Abdomen | 512x512 px | Slice 49/104 | CT image

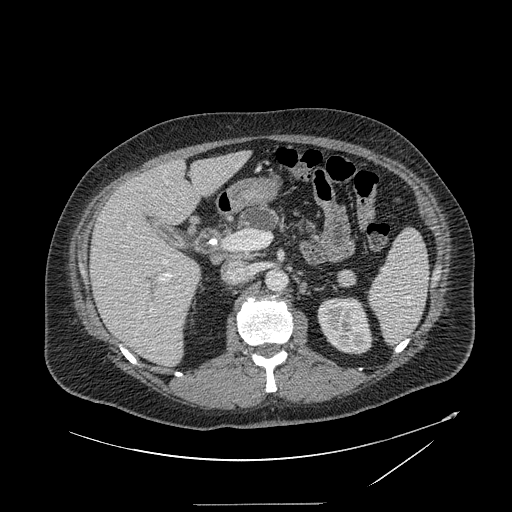
2 pancreas regions are bounded by 236,205,280,230; 303,220,317,241.